Slice 212/461 | Abdomen | CT image

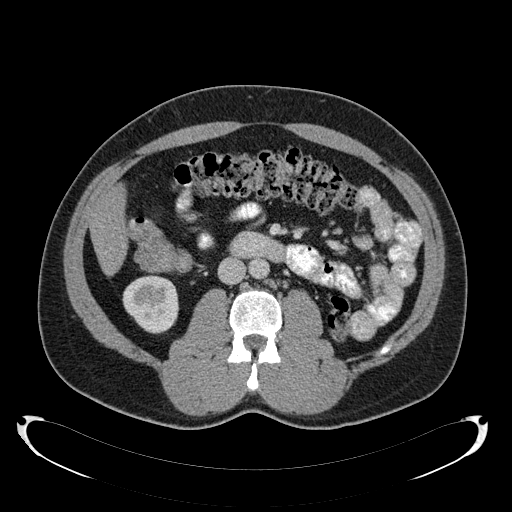

The kidney is located at 123, 276, 177, 332. The liver is bounded by 90, 186, 128, 272.